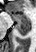
MRI slice; 36x52 px
2 anterior hippocampus regions appear at 12,14,28,21; 7,10,10,12. The posterior hippocampus is bounded by 15,21,29,36.